FLAIR MR.
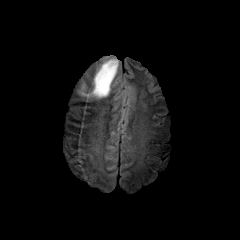
T1-weighted magnetic resonance.
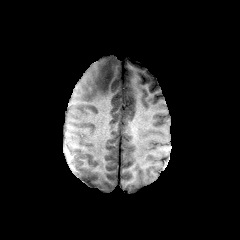
Post-contrast T1-weighted magnetic resonance.
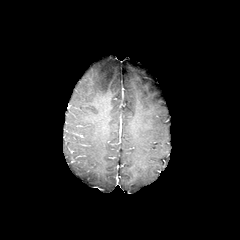
T2-weighted MR.
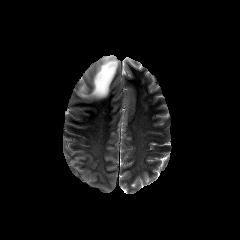
<segmentation>
  <edema>l=87, t=58, r=118, b=97</edema>
</segmentation>